Slice 102/155, 240x240 px, Image width 240 mm
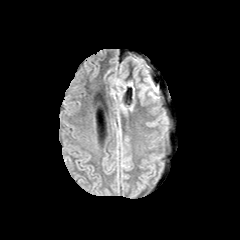
FLAIR MR.
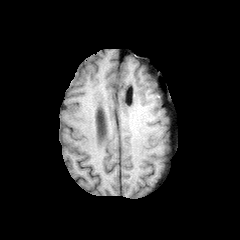
T1-weighted MRI of the same slice.
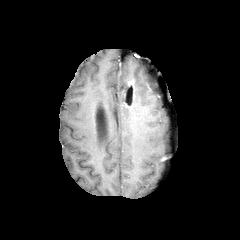
Post-contrast T1-weighted magnetic resonance.
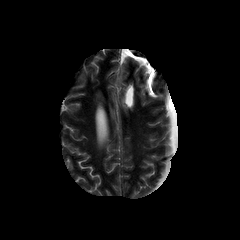
T2-weighted MR image.
The edema appears at 139, 84, 149, 99.